FLAIR MR image.
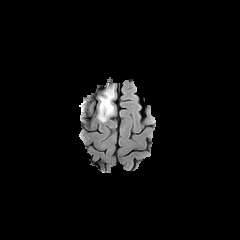
T1-weighted magnetic resonance.
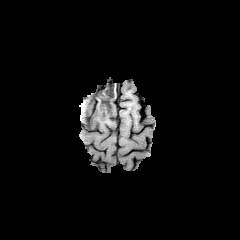
Post-contrast T1-weighted magnetic resonance.
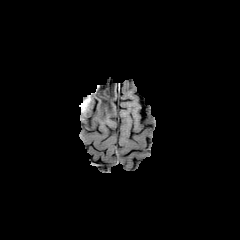
T2-weighted MR image.
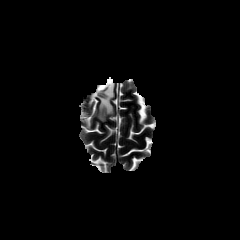
240x240 px. Head.
<segmentation>
  <non-enhancing_tumor_core><box>96,85,113,116</box></non-enhancing_tumor_core>
  <edema><box>95,96,110,123</box>, <box>82,101,92,113</box>, <box>108,88,114,104</box></edema>
</segmentation>